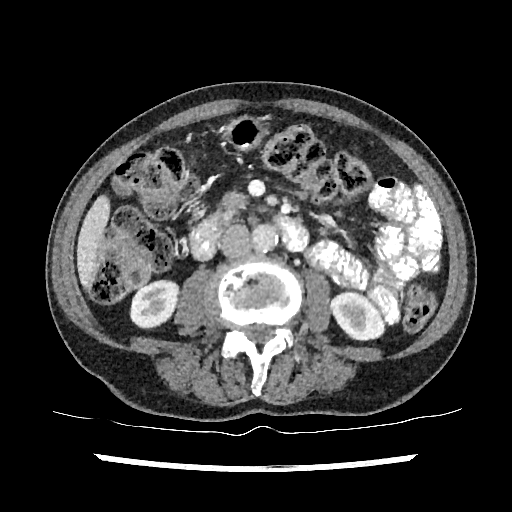 CT slice
The liver is bounded by <box>78,197,107,281</box>. 2 kidney regions appear at <box>332,293,383,339</box>, <box>131,282,176,326</box>.